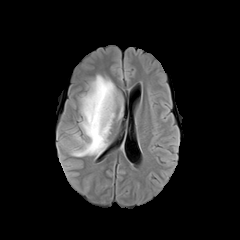
FLAIR MR image.
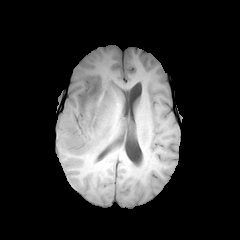
T1-weighted MRI of the same slice.
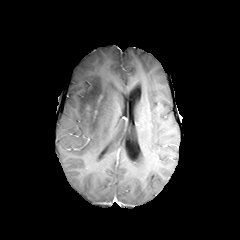
Post-contrast T1-weighted MR image of the same slice.
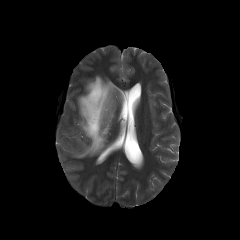
Same slice, T2-weighted MR.
Head
The edema is bounded by (70, 75, 117, 157).